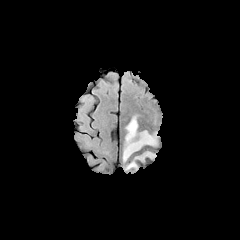
FLAIR magnetic resonance.
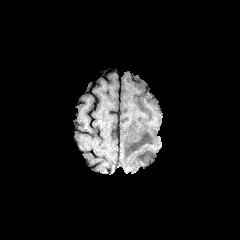
Same slice, T1-weighted MR.
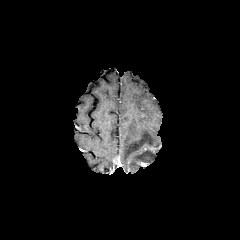
Post-contrast T1-weighted MR of the same slice.
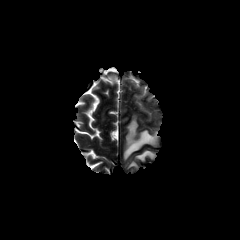
T2-weighted MRI of the same slice.
240x240 px
3 edema regions appear at left=126, top=161, right=137, bottom=169; left=136, top=151, right=155, bottom=160; left=123, top=117, right=159, bottom=160.